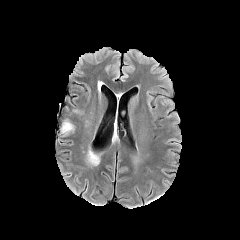
FLAIR MR.
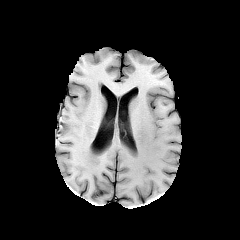
Same slice, T1-weighted MR image.
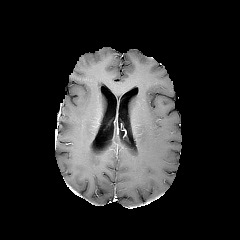
Same slice, post-contrast T1-weighted MRI.
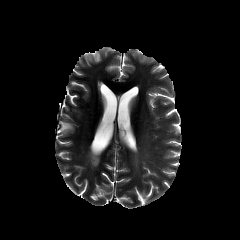
T2-weighted magnetic resonance of the same slice.
Head
Findings:
- edema: {"x1": 60, "y1": 122, "x2": 71, "y2": 133}, {"x1": 87, "y1": 152, "x2": 99, "y2": 165}